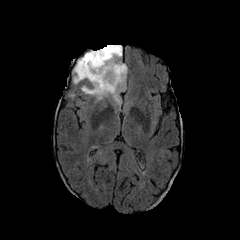
FLAIR MRI.
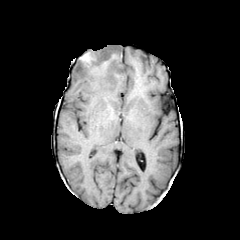
T1-weighted MR.
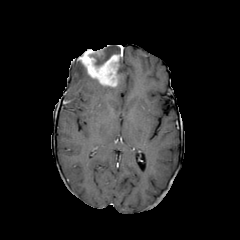
Same slice, post-contrast T1-weighted magnetic resonance.
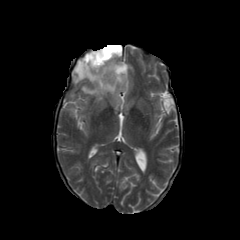
T2-weighted MR.
Segmented structures:
* non-enhancing tumor core: box(95, 45, 121, 65); box(77, 60, 87, 74)
* enhancing tumor: box(78, 46, 122, 87)
* edema: box(72, 62, 129, 105)